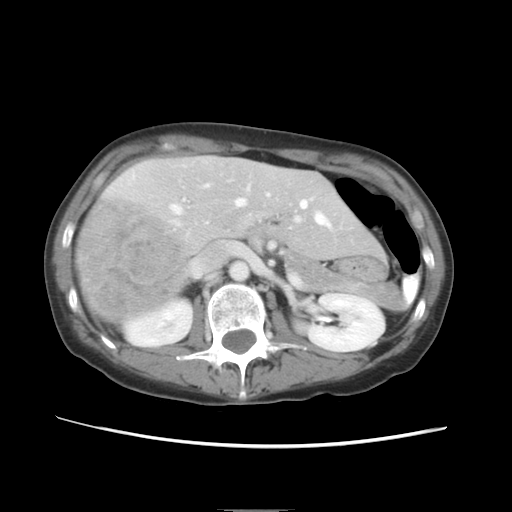
Liver, Image size 512x512, CT image
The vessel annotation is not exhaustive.
{
  "hepatic_vessel": [
    "247, 186, 249, 189",
    "266, 192, 269, 195",
    "315, 212, 330, 227",
    "173, 220, 183, 227",
    "295, 216, 300, 221",
    "171, 204, 181, 213",
    "236, 198, 244, 205",
    "300, 199, 307, 207",
    "204, 183, 209, 186"
  ],
  "liver_tumor": [
    "78, 198, 188, 322"
  ]
}